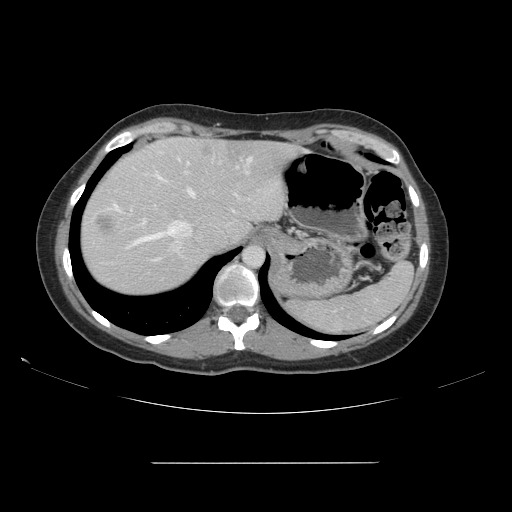
CT
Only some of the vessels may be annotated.
* hepatic vessel (most prominent 15 of 16): <bbox>187, 162, 188, 164</bbox>, <bbox>212, 157, 213, 162</bbox>, <bbox>148, 258, 159, 260</bbox>, <bbox>131, 221, 191, 255</bbox>, <bbox>245, 171, 248, 173</bbox>, <bbox>184, 170, 188, 173</bbox>, <bbox>106, 200, 120, 211</bbox>, <bbox>187, 188, 194, 196</bbox>, <bbox>178, 158, 179, 160</bbox>, <bbox>235, 193, 238, 197</bbox>, <bbox>138, 218, 146, 226</bbox>, <bbox>218, 161, 220, 163</bbox>, <bbox>233, 210, 236, 212</bbox>, <bbox>247, 157, 251, 162</bbox>, <bbox>153, 205, 155, 207</bbox>
* liver tumor: <bbox>96, 216, 112, 232</bbox>